Abdomen, CT scan slice, Image size 512x512, Slice 44/73 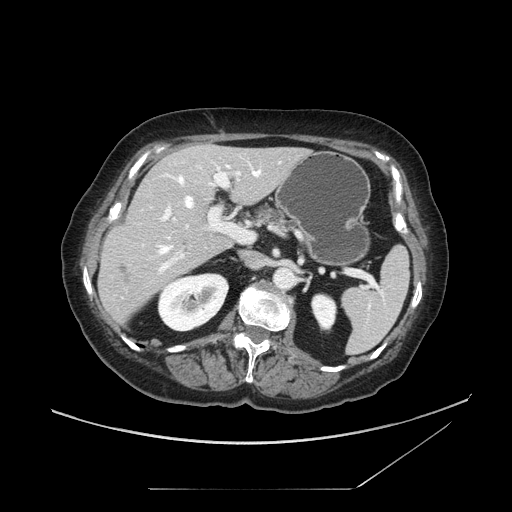

pancreas:
  - (256, 208, 291, 227)